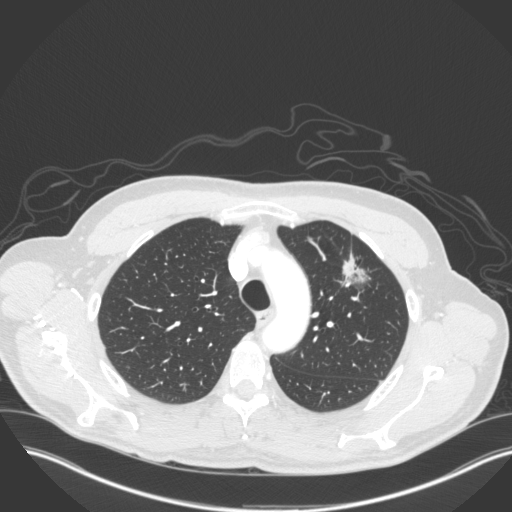

CT | Thorax
lung tumor: [x1=339, y1=252, x2=372, y2=288]